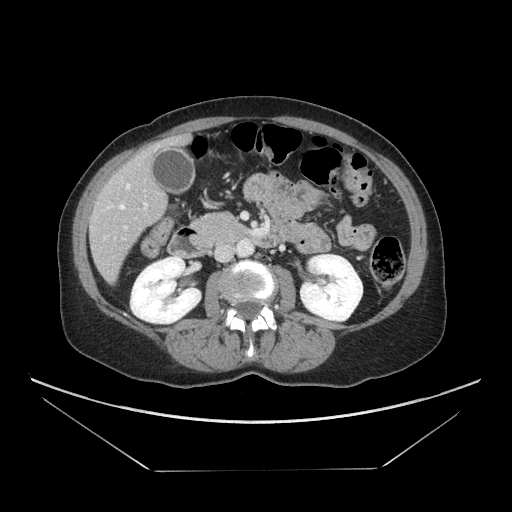

Abdomen | Computed tomography
Pancreas — 192,211,249,245.